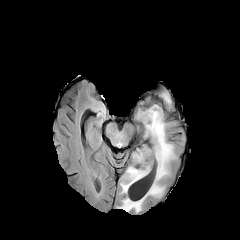
FLAIR MR image.
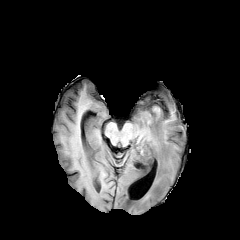
T1-weighted MR.
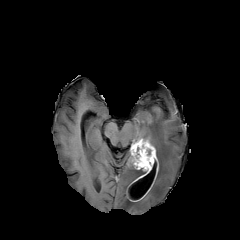
Post-contrast T1-weighted MR image.
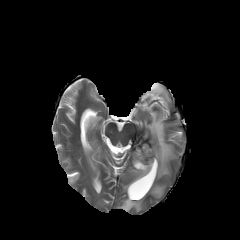
T2-weighted magnetic resonance of the same slice.
Brain
Edema at [118, 105, 175, 212].
Enhancing tumor at [132, 146, 157, 178].
Non-enhancing tumor core at [132, 140, 151, 153], [148, 159, 159, 173].